Abdomen. CT scan slice. 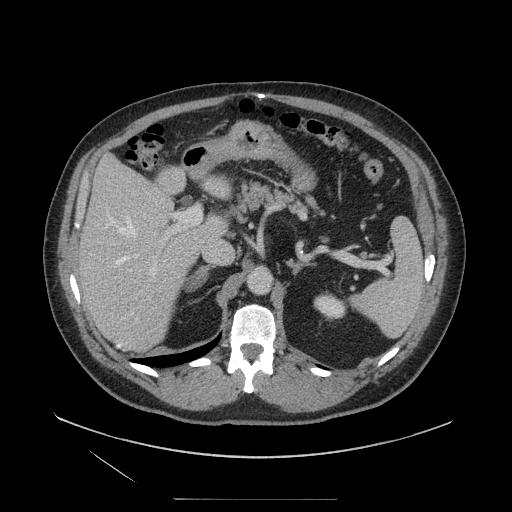 Pancreas: bounding box 226,178,316,223.